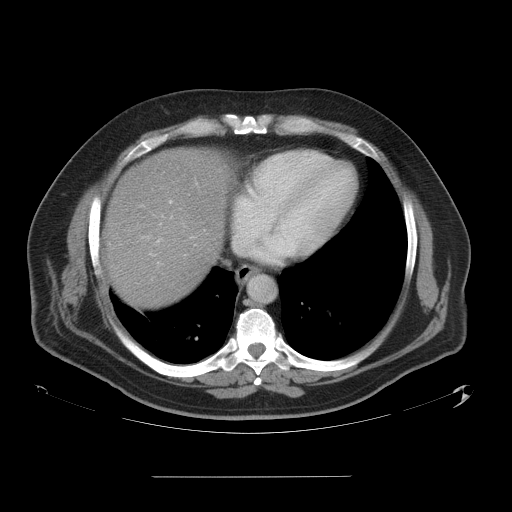
CT slice.

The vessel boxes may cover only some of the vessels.
hepatic_vessel:
  - <bbox>150, 253, 154, 255</bbox>
  - <bbox>170, 200, 171, 202</bbox>
  - <bbox>155, 238, 162, 244</bbox>